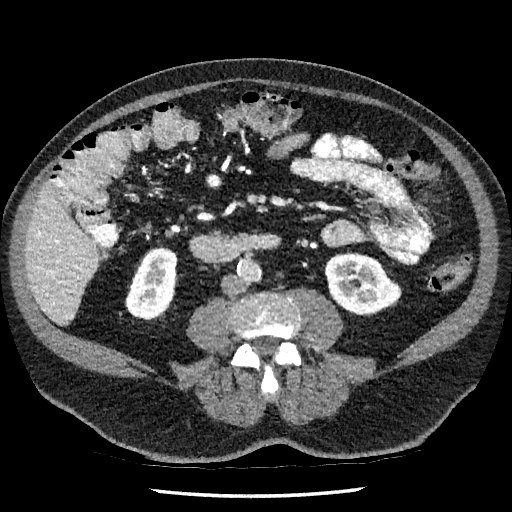
CT image
2 kidney regions are bounded by bbox(326, 254, 399, 313); bbox(126, 250, 176, 318). The liver is bounded by bbox(25, 185, 98, 324).